Abdomen; 512x512; CT slice; Slice 492 of 722
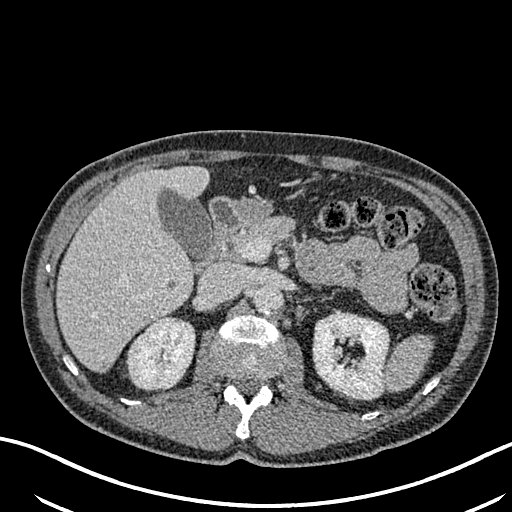 2 kidney regions are located at 313,314,388,395; 128,318,194,388. The liver is at 57,168,207,371. The focal liver lesion appears at 101,362,112,371.